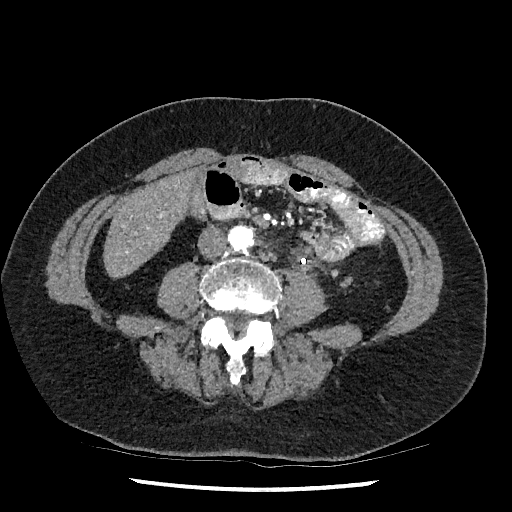
CT slice
{
  "liver": [
    "103:170:198:276"
  ]
}